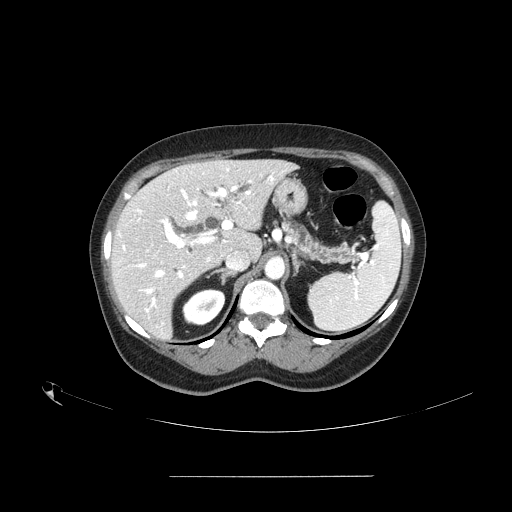
CT image.
Pancreas — l=288, t=219, r=354, b=263.